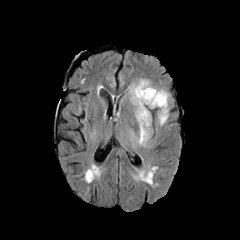
FLAIR MR.
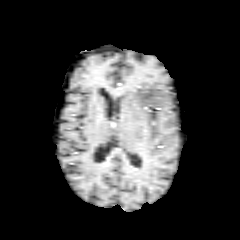
T1-weighted MRI.
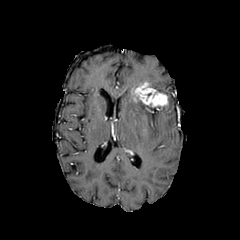
Post-contrast T1-weighted MRI.
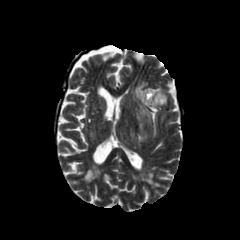
T2-weighted MRI.
Brain
edema:
  - bbox(128, 79, 169, 146)
enhancing_tumor:
  - bbox(135, 88, 166, 105)